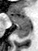

Hippocampus; MR image

<segmentation>
  <posterior_hippocampus>l=16, t=26, r=30, b=38</posterior_hippocampus>
  <anterior_hippocampus>l=8, t=15, r=30, b=25</anterior_hippocampus>
</segmentation>